Head. Slice 93 of 155.
FLAIR MRI.
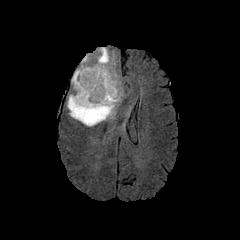
T1-weighted MR image.
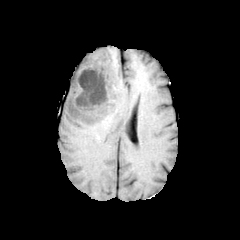
Post-contrast T1-weighted MR image.
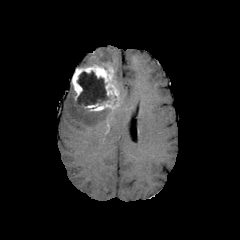
T2-weighted MR.
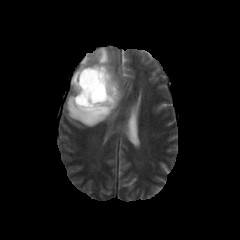
Non-enhancing tumor core at region(75, 71, 111, 106).
Edema at region(114, 69, 121, 99); region(97, 47, 111, 66); region(80, 53, 92, 65); region(66, 93, 115, 126).
Enhancing tumor at region(71, 51, 119, 110).